Brain, Slice 67 of 155
FLAIR MRI.
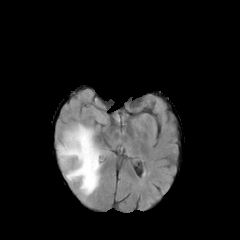
T1-weighted MR image.
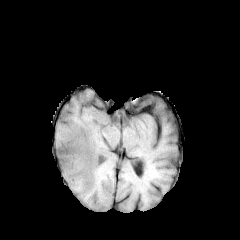
Post-contrast T1-weighted MRI.
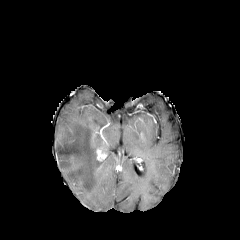
T2-weighted magnetic resonance.
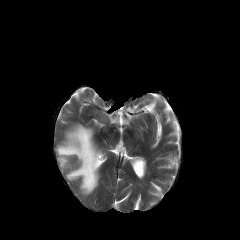
Segmented structures:
* edema: [57, 124, 101, 195]